Head
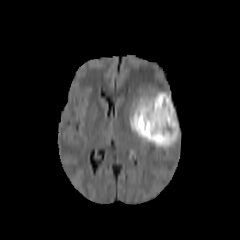
FLAIR MR.
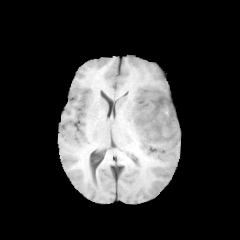
T1-weighted MR image.
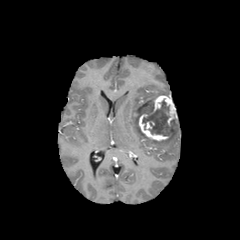
Post-contrast T1-weighted MR image.
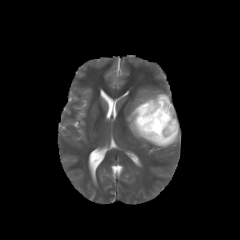
T2-weighted MR.
2 enhancing tumor regions are bounded by left=149, top=95, right=177, bottom=124; left=138, top=113, right=169, bottom=140. The non-enhancing tumor core lies within left=138, top=100, right=176, bottom=135. The edema is bounded by left=127, top=92, right=179, bottom=149.